Slice 387 of 836. Computed tomography.
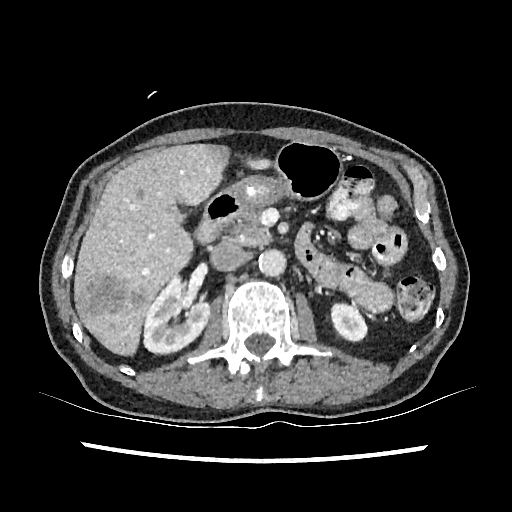
3 hepatic lesion regions are located at region(75, 274, 125, 315); region(128, 288, 146, 309); region(208, 145, 228, 163). 2 liver regions appear at region(74, 144, 227, 354); region(252, 159, 271, 169). 2 kidney regions are bounded by region(331, 304, 366, 340); region(144, 277, 209, 352).